CT scan slice, Image width 365 mm, 512x512, Slice 172/410 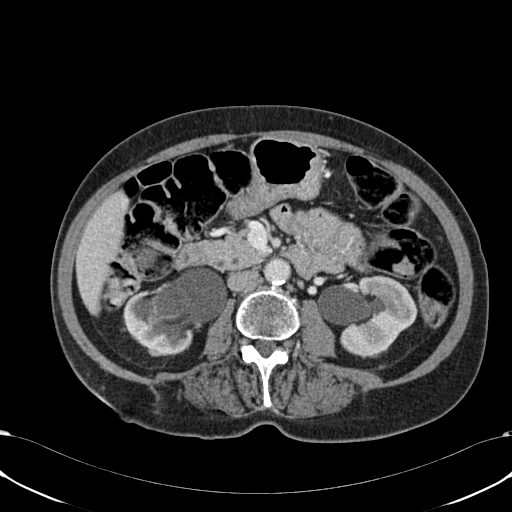
{
  "liver": [
    "rect(75, 190, 127, 315)"
  ],
  "kidney": [
    "rect(341, 276, 416, 356)",
    "rect(124, 291, 227, 355)"
  ]
}